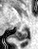

MR image. Medial temporal lobe.
{
  "posterior_hippocampus": [
    "[12,30,27,41]"
  ]
}